FLAIR MRI.
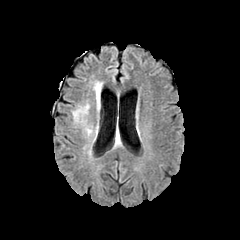
T1-weighted magnetic resonance.
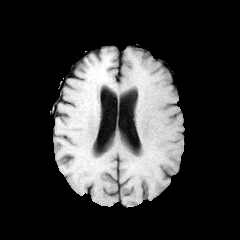
Post-contrast T1-weighted MR image.
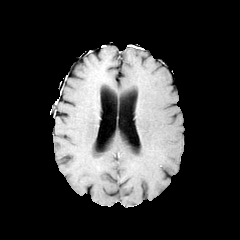
T2-weighted MR.
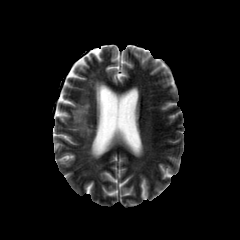
240x240.
edema:
  - l=93, t=81, r=103, b=112
  - l=73, t=103, r=97, b=141